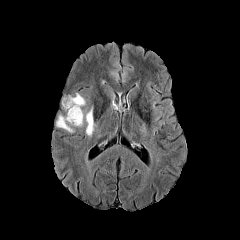
FLAIR MRI.
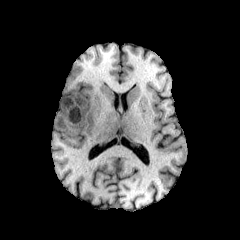
Same slice, T1-weighted MR image.
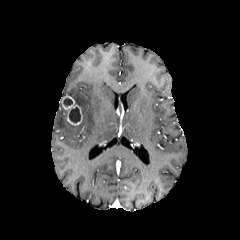
Post-contrast T1-weighted MR image of the same slice.
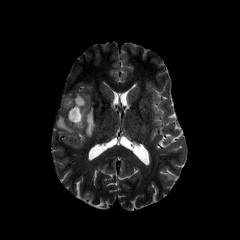
T2-weighted MR image.
Head
2 non-enhancing tumor core regions are located at [63, 98, 72, 107], [69, 107, 80, 122]. The enhancing tumor lies within [61, 95, 82, 124]. 3 edema regions are bounded by [85, 106, 94, 136], [73, 93, 85, 107], [55, 116, 74, 132].